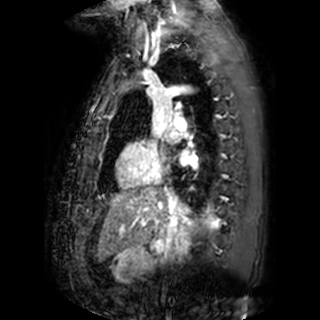 MR image; Image size 320x320
Left atrium: bounding box 179, 151, 193, 162; 165, 128, 176, 141.